Abdomen. CT scan slice. 512x512 px.
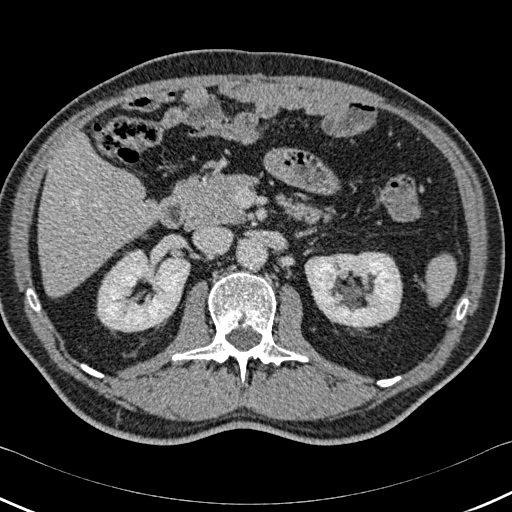

Annotated regions:
- bone: 377 376 400 386, 456 299 467 319, 27 289 39 310, 172 272 307 382, 81 364 103 377
- liver: 39 133 156 295
- kidney: 305 253 401 326, 98 250 189 331